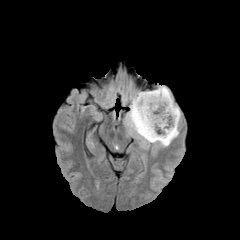
FLAIR MR image.
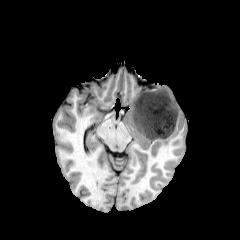
T1-weighted MRI.
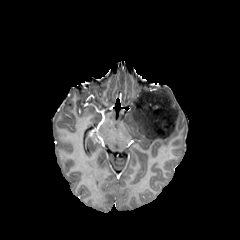
Post-contrast T1-weighted MRI.
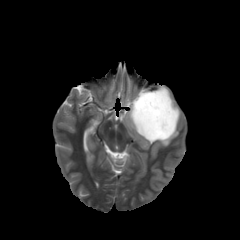
T2-weighted magnetic resonance.
240x240 px.
The non-enhancing tumor core is at 132,88,177,139. The edema is at 122,85,181,151.